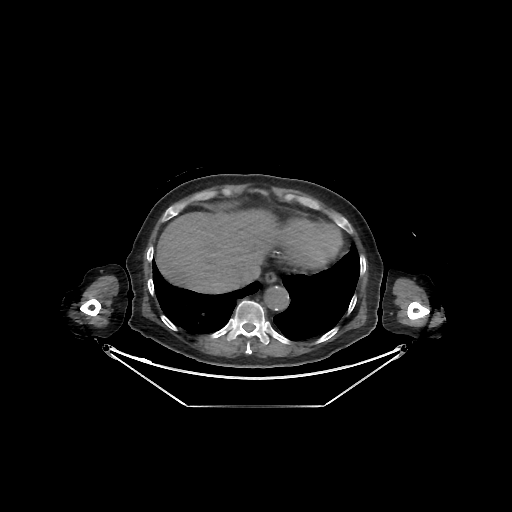

Liver, CT image
Liver: [156,210,273,293].
Lung: [152,259,262,334], [273,243,359,340].
Bone: [163,208,177,220], [273,331,288,343], [407,302,429,319], [211,300,268,343], [317,328,337,342], [348,296,356,312], [148,279,153,294], [80,299,100,315], [161,316,176,330], [360,256,365,273], [147,247,152,260].